FLAIR MRI.
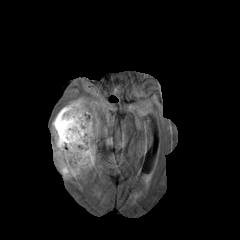
T1-weighted MR.
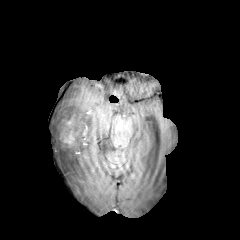
Post-contrast T1-weighted magnetic resonance.
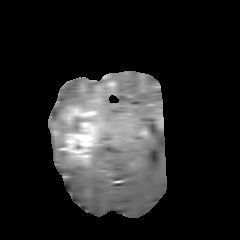
T2-weighted MR.
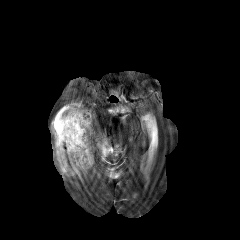
The enhancing tumor is located at (52,105,99,161). 2 edema regions appear at (50,98,87,132), (51,140,96,179). 2 non-enhancing tumor core regions appear at (53,111,64,126), (54,137,67,162).